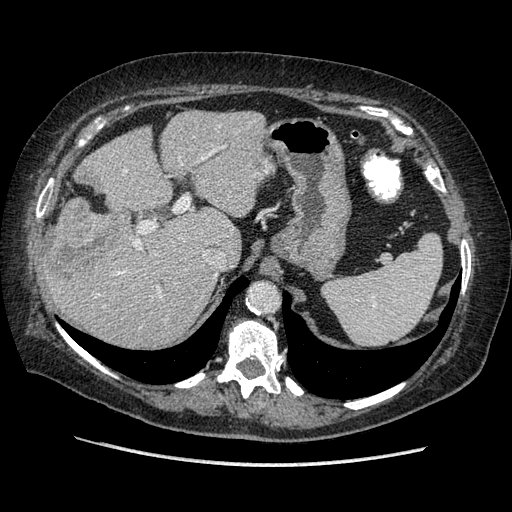

512x512 px. Abdomen. CT slice.
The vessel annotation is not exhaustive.
4 hepatic vessel regions are bounded by [173, 196, 189, 212], [157, 287, 160, 297], [139, 220, 157, 232], [134, 239, 141, 248]. The liver tumor is located at [53, 205, 122, 273].